Abdomen | 512x512 | Computed tomography

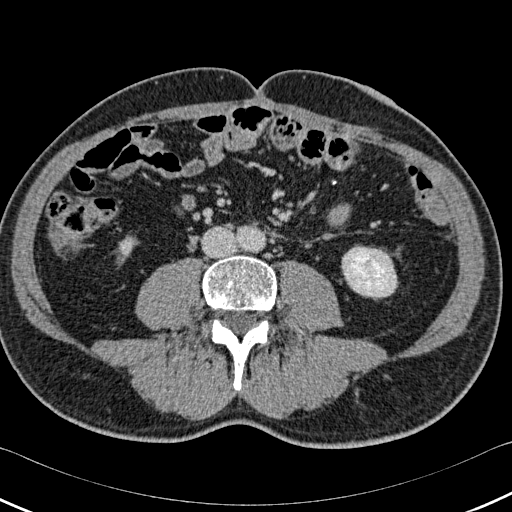 Bone at (left=202, top=256, right=276, bottom=310), (left=212, top=320, right=268, bottom=390).
Kidney at (left=342, top=247, right=396, bottom=296), (left=121, top=239, right=132, bottom=254).